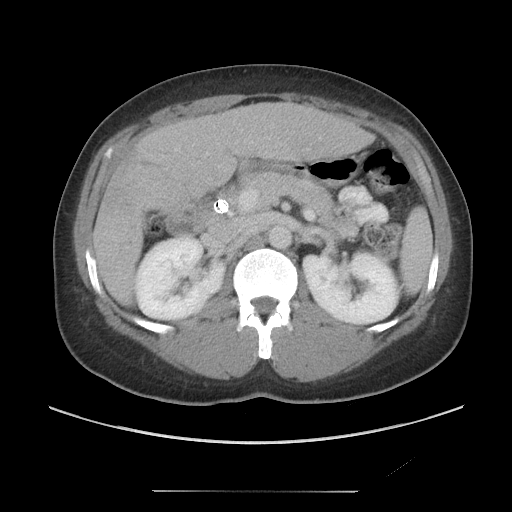
Liver | Image size 512x512 | Computed tomography
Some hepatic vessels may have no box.
<segmentation>
  <hepatic_vessel>x1=174, y1=146, x2=179, y2=151; x1=206, y1=151, x2=209, y2=154</hepatic_vessel>
</segmentation>